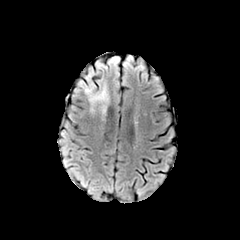
FLAIR MRI.
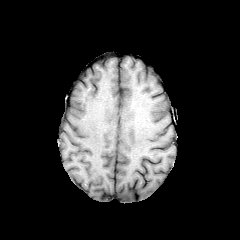
T1-weighted MRI.
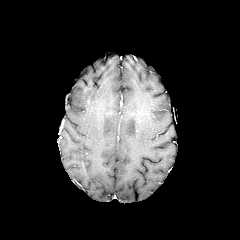
Post-contrast T1-weighted MRI.
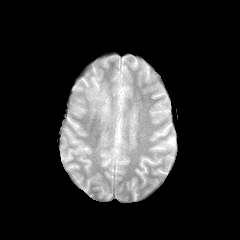
T2-weighted MR image.
240x240 | Brain
<segmentation>
  <edema>82 71 109 119</edema>
</segmentation>